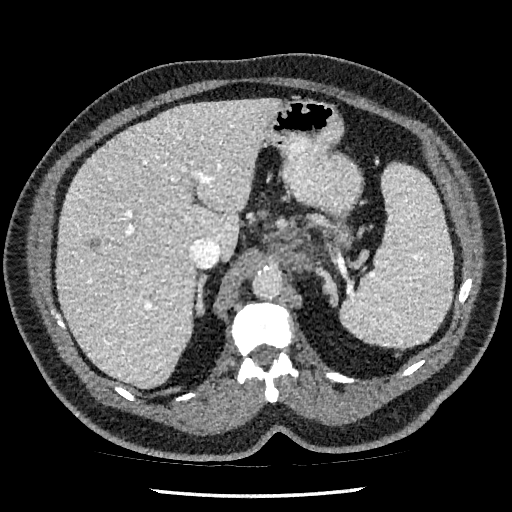
CT image

Liver lesion — bbox(86, 239, 98, 247).
Liver — bbox(56, 99, 279, 387).